Abdomen | Slice 306/384 | CT
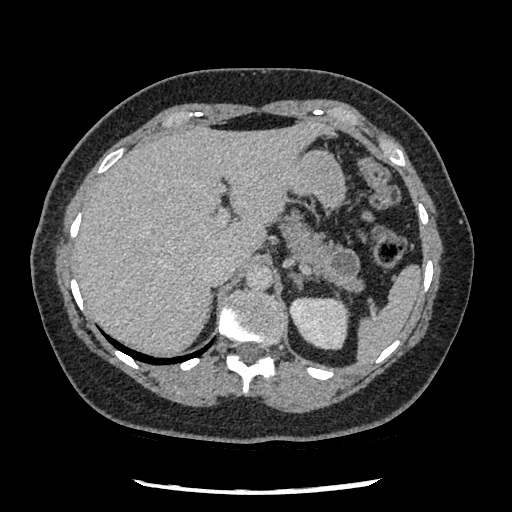

Pancreatic tumor: bounding box {"x1": 327, "y1": 249, "x2": 360, "y2": 281}.
Pancreas: bounding box {"x1": 280, "y1": 210, "x2": 362, "y2": 289}.